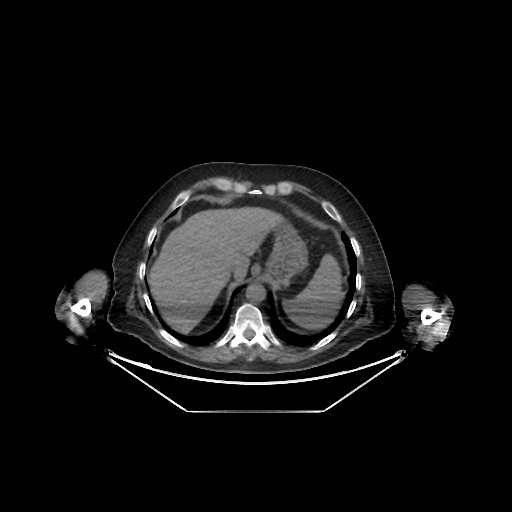 Computed tomography
Liver — box(147, 207, 278, 333).